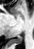 34x49 px, Magnetic resonance, Medial temporal lobe
Posterior hippocampus: 12,36,22,43.